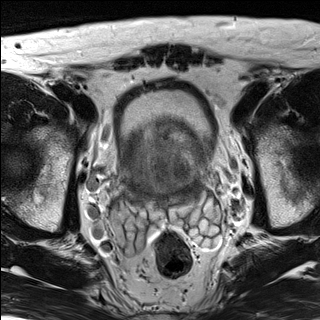
T2-weighted MR.
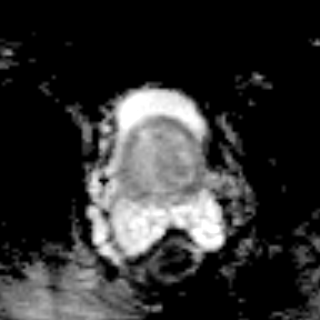
Same slice, ADC MR.
Prostate
prostate_transition_zone:
  - box(127, 128, 194, 193)